Field of view 240x240 mm, Brain, Slice 62 of 155
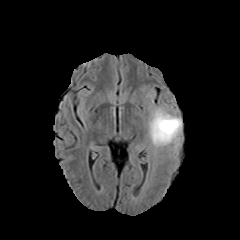
FLAIR magnetic resonance.
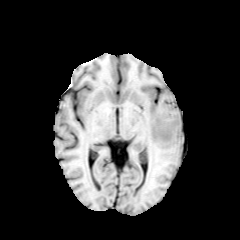
T1-weighted MR of the same slice.
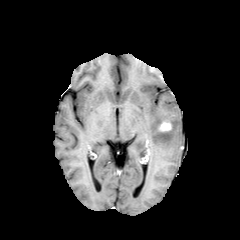
Post-contrast T1-weighted MR.
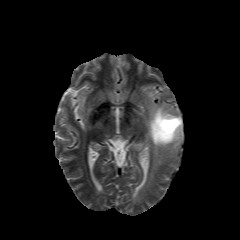
T2-weighted MR.
Non-enhancing tumor core — 156,118,177,139.
Edema — 140,94,183,161.